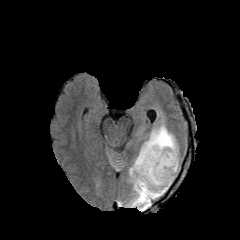
FLAIR MRI.
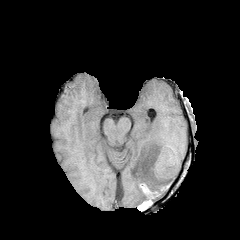
T1-weighted magnetic resonance.
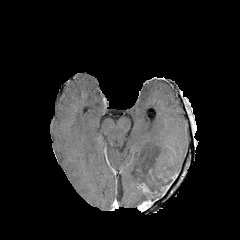
Post-contrast T1-weighted MR image of the same slice.
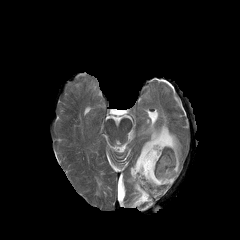
T2-weighted magnetic resonance.
240x240 | Brain
{
  "edema": [
    "bbox=[124, 123, 180, 208]",
    "bbox=[118, 189, 126, 205]"
  ],
  "non-enhancing_tumor_core": [
    "bbox=[148, 169, 172, 192]"
  ]
}